CT. Slice 583 of 683. 512x512 px. Abdomen.
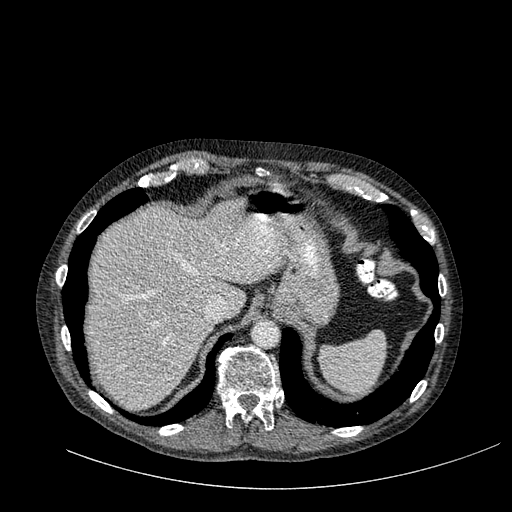 Liver: x1=88, y1=197, x2=286, y2=409.